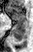

MR image

The anterior hippocampus lies within box=[9, 7, 24, 21]. The posterior hippocampus lies within box=[14, 22, 25, 41].